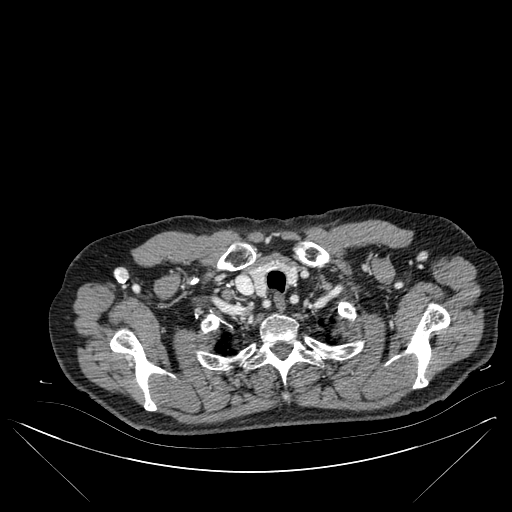 CT image. 512x512. Thorax.

{"lung": ["box(216, 343, 227, 353)"], "bone": ["box(201, 314, 218, 332)", "box(405, 304, 450, 388)", "box(217, 243, 255, 270)", "box(110, 329, 165, 410)", "box(338, 302, 355, 319)", "box(197, 314, 363, 382)", "box(295, 241, 329, 265)"]}